Lower abdomen; CT image; Image width 383 mm; Slice index 65

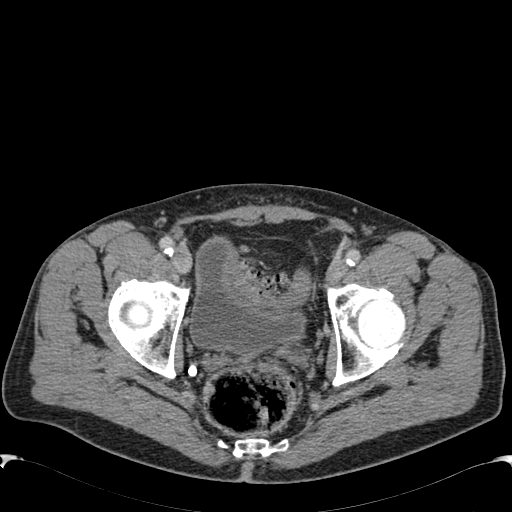
Urinary bladder — {"x1": 189, "y1": 235, "x2": 306, "y2": 357}.